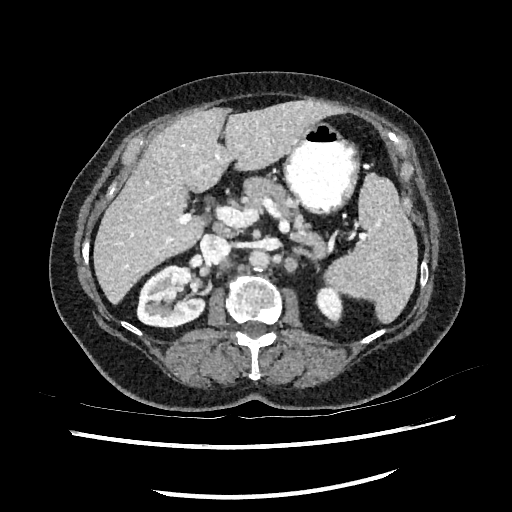
CT scan slice | 512x512

3 kidney regions are bounded by x1=138 y1=266 x2=204 y2=326, x1=190 y1=282 x2=197 y2=291, x1=318 y1=288 x2=340 y2=318. The liver is at x1=93 y1=100 x2=341 y2=302.